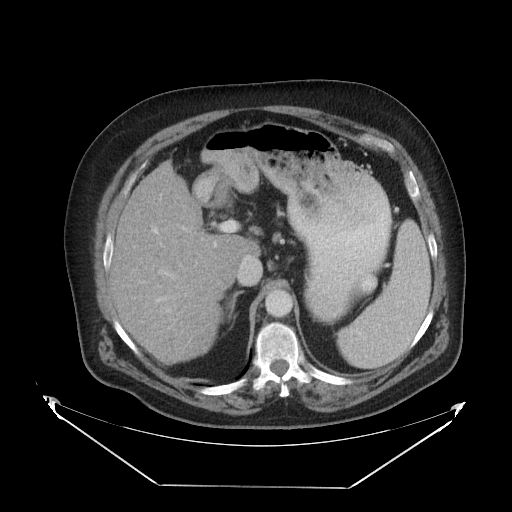 Image size 512x512. Computed tomography. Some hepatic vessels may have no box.
Findings:
* hepatic vessel: 221 221 230 231